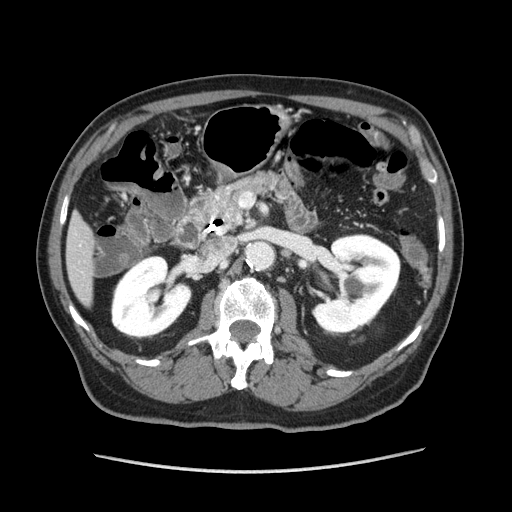

CT slice
<segmentation>
  <pancreas>box(212, 173, 277, 226)</pancreas>
</segmentation>